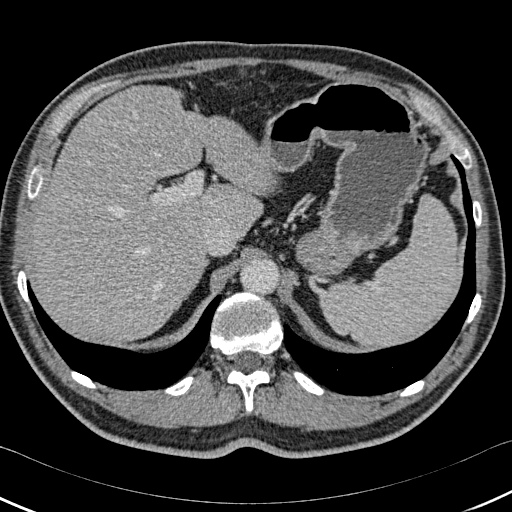

CT.
lung: [283, 154, 475, 395], [27, 280, 221, 390] | bone: [294, 372, 323, 395], [400, 381, 423, 396], [455, 148, 471, 168], [227, 370, 269, 411], [165, 377, 193, 395], [28, 167, 42, 198], [473, 201, 481, 225], [71, 371, 95, 388], [17, 271, 28, 301], [211, 292, 282, 354], [467, 294, 481, 322] | liver: [34, 84, 274, 343]